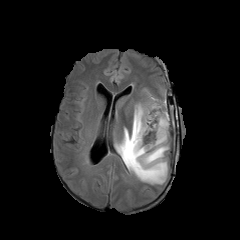
FLAIR MR image.
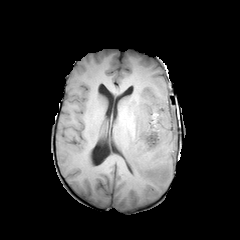
T1-weighted MR.
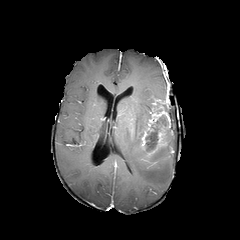
Same slice, post-contrast T1-weighted MRI.
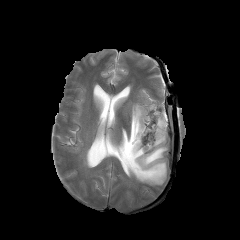
T2-weighted magnetic resonance.
Head
non-enhancing_tumor_core:
  - (142,99,166,148)
  - (122,143,131,158)
edema:
  - (114,90,172,187)